FLAIR MR.
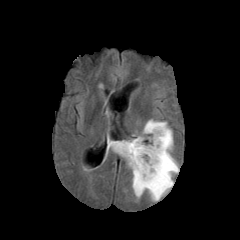
T1-weighted MR.
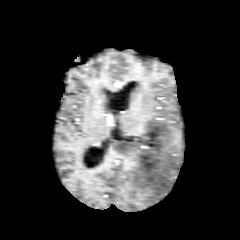
Post-contrast T1-weighted MR.
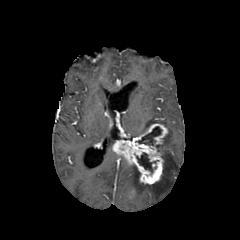
T2-weighted magnetic resonance.
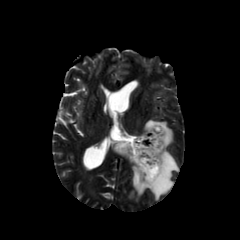
Head
enhancing_tumor:
  - (128, 189, 135, 199)
  - (112, 123, 168, 184)
non-enhancing_tumor_core:
  - (138, 127, 160, 145)
  - (134, 179, 152, 193)
  - (137, 153, 153, 172)
edema:
  - (107, 136, 113, 151)
  - (130, 164, 138, 189)
  - (135, 119, 179, 201)